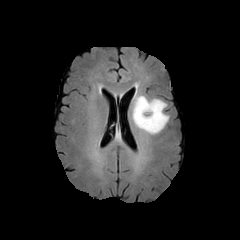
FLAIR MR.
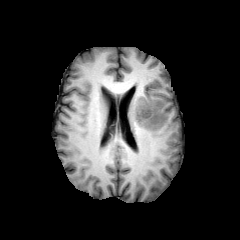
T1-weighted magnetic resonance of the same slice.
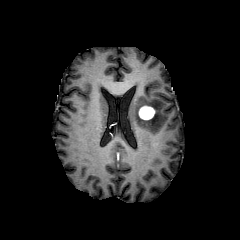
Post-contrast T1-weighted magnetic resonance of the same slice.
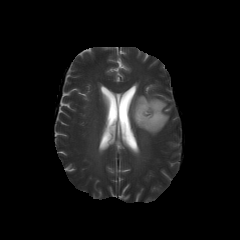
T2-weighted MR of the same slice.
Brain
edema: <bbox>132, 83, 169, 135</bbox> | enhancing tumor: <bbox>138, 104, 156, 120</bbox>